CT, Abdomen, Field of view 400x400 mm
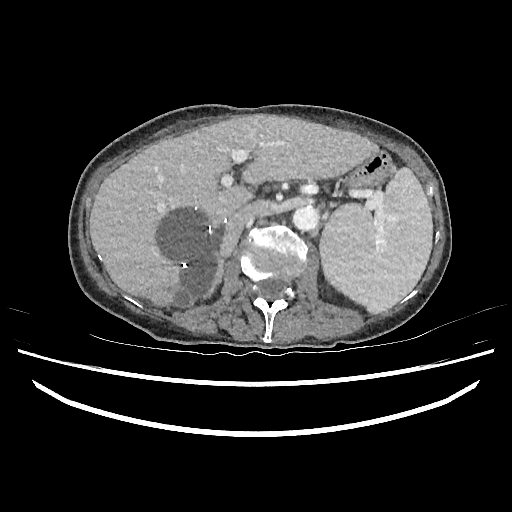 The liver lesion appears at 158 209 223 305. 2 liver regions are bounded by 90 116 374 305, 206 256 220 293.